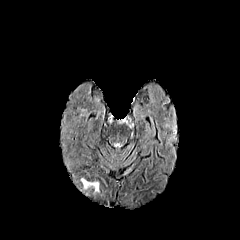
FLAIR MR.
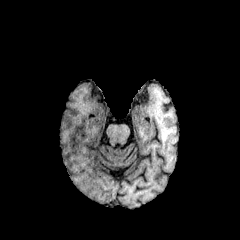
T1-weighted MR.
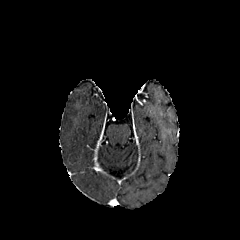
Post-contrast T1-weighted MR image of the same slice.
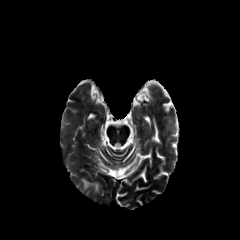
T2-weighted MRI.
Head.
<segmentation>
  <edema>box=[81, 178, 99, 192]</edema>
</segmentation>